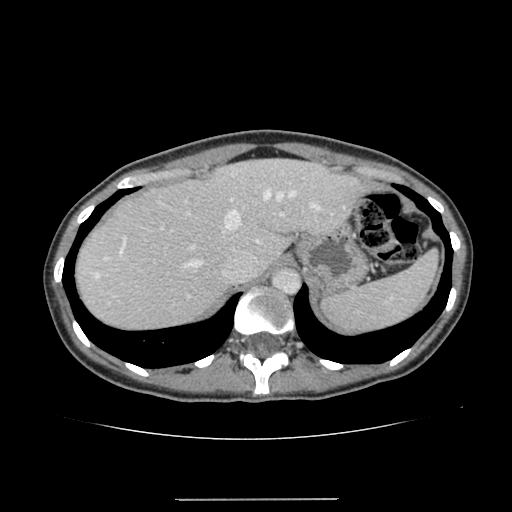

Computed tomography, Liver
{"liver": ["77,159,372,331"]}